FLAIR MR image.
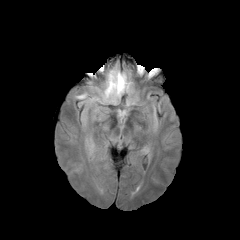
T1-weighted MR.
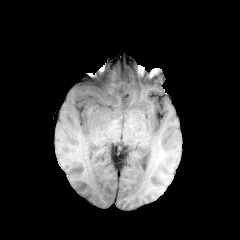
Post-contrast T1-weighted magnetic resonance.
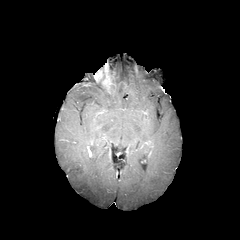
T2-weighted magnetic resonance.
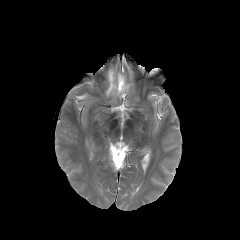
2 enhancing tumor regions appear at box=[102, 65, 112, 86]; box=[95, 69, 103, 81]. 3 edema regions appear at box=[89, 86, 100, 93]; box=[75, 62, 133, 105]; box=[118, 109, 127, 119]. The non-enhancing tumor core is located at box=[98, 65, 105, 84].